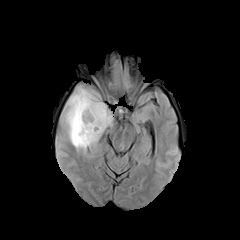
FLAIR magnetic resonance.
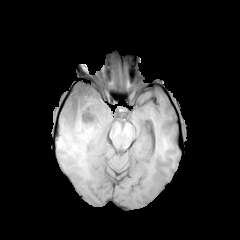
T1-weighted MR image.
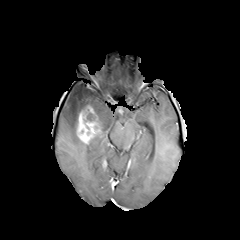
Post-contrast T1-weighted MRI.
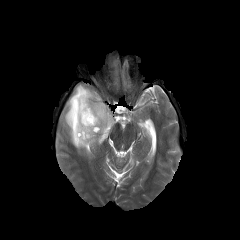
T2-weighted MR.
240x240; Brain
edema:
  - bbox(60, 84, 113, 153)
  - bbox(56, 137, 64, 160)
enhancing_tumor:
  - bbox(76, 112, 102, 144)
non-enhancing_tumor_core:
  - bbox(79, 105, 99, 124)